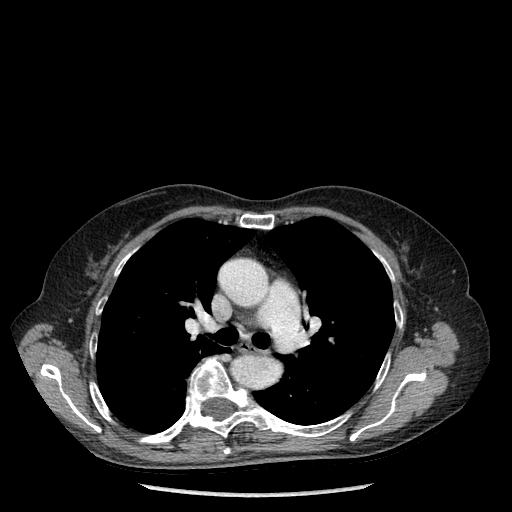
512x512 | CT | Chest
11 bone regions are bounded by box=[96, 298, 105, 314]; box=[239, 213, 274, 229]; box=[139, 357, 350, 443]; box=[89, 335, 96, 355]; box=[375, 354, 390, 389]; box=[376, 253, 394, 280]; box=[114, 253, 130, 276]; box=[40, 363, 101, 432]; box=[90, 382, 112, 421]; box=[394, 302, 403, 327]; box=[350, 371, 426, 440]. 3 lung regions are located at box=[96, 218, 254, 433]; box=[252, 333, 269, 348]; box=[253, 217, 394, 424].